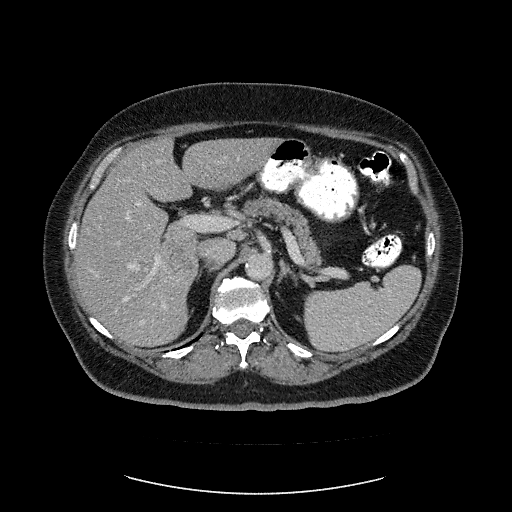 CT image. Liver. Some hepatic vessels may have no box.
The liver tumor is at [164,231,199,282]. 11 hepatic vessel regions are bounded by [124,296,128,300], [143,165,144,168], [135,255,160,291], [157,160,162,162], [162,302,165,307], [129,261,139,270], [96,274,98,276], [267,159,271,164], [137,202,140,204], [140,320,144,323], [127,211,130,219].